512x512 px. CT scan slice. 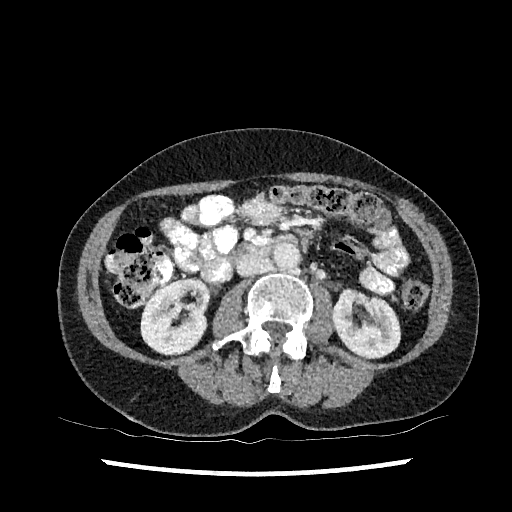

2 kidney regions are located at 333 290 399 357, 141 279 208 354.